FLAIR MRI.
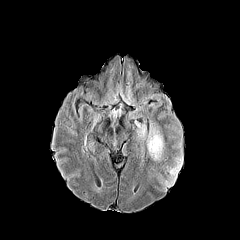
T1-weighted MR.
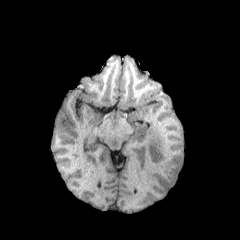
Post-contrast T1-weighted magnetic resonance.
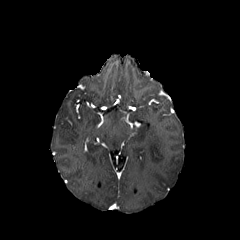
T2-weighted magnetic resonance.
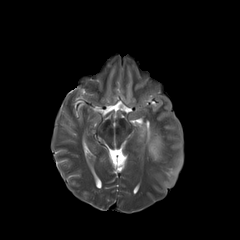
Brain
{"edema": ["146:123:164:163", "166:157:182:176"]}